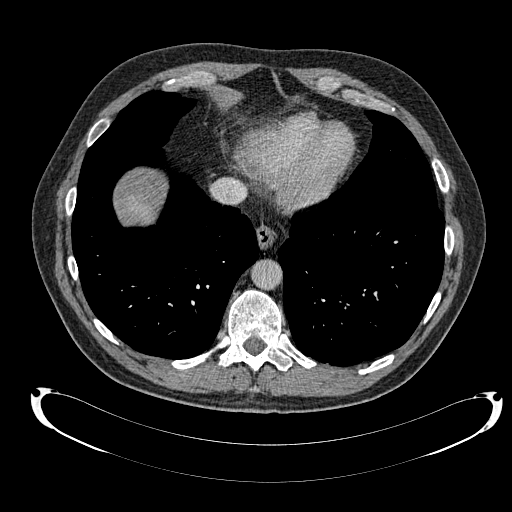

CT image
{"liver": ["(left=126, top=196, right=153, bottom=222)"]}